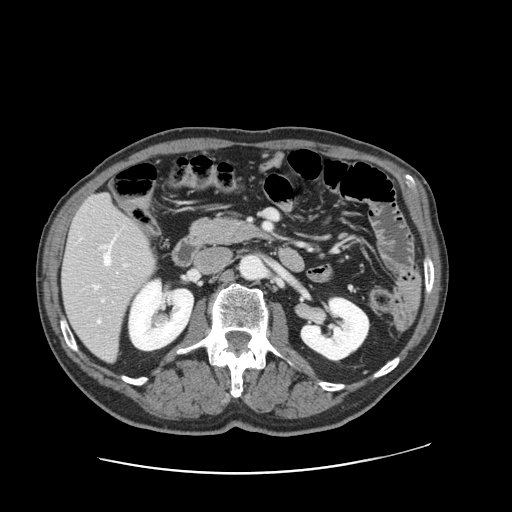
Computed tomography; Liver

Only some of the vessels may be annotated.
4 hepatic vessel regions are located at (left=93, top=285, right=99, bottom=288), (left=104, top=240, right=113, bottom=264), (left=102, top=299, right=103, bottom=301), (left=97, top=320, right=100, bottom=322).